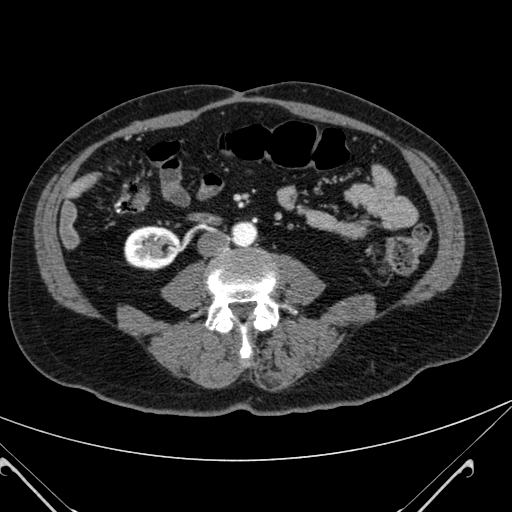
Abdomen, Image size 512x512, CT image

The kidney is located at left=125, top=227, right=179, bottom=267.